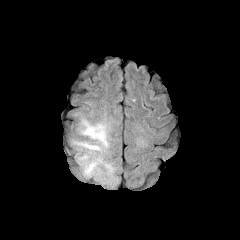
FLAIR MRI.
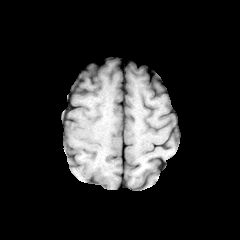
Same slice, T1-weighted MR image.
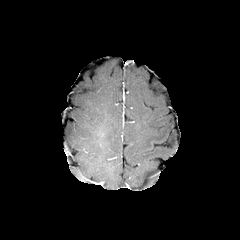
Post-contrast T1-weighted magnetic resonance.
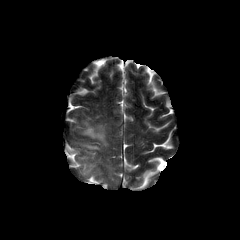
T2-weighted MRI.
Brain; 240x240 px
edema: left=74, top=116, right=113, bottom=179